Computed tomography. Slice 560 of 689. Chest.
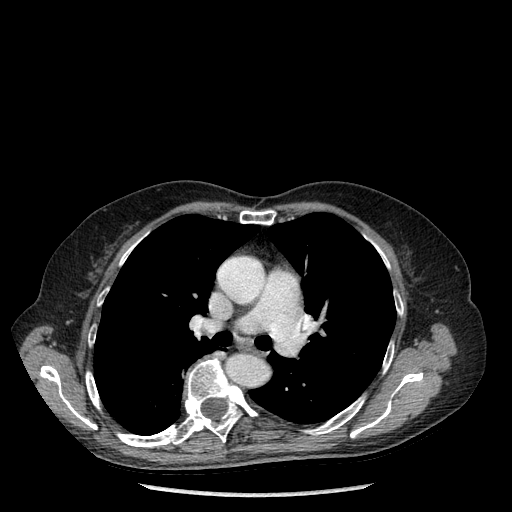 bone: box(117, 358, 257, 447); box(88, 325, 95, 345); box(97, 288, 108, 305); box(119, 241, 138, 265); box(395, 293, 403, 315); box(372, 241, 390, 268); box(350, 372, 423, 437); box(304, 396, 364, 435); box(240, 210, 276, 224); box(39, 365, 97, 429); box(383, 342, 393, 373); box(85, 371, 99, 409) | lung: box(94, 214, 258, 435); box(249, 212, 395, 423)